512x512 | Liver | Computed tomography

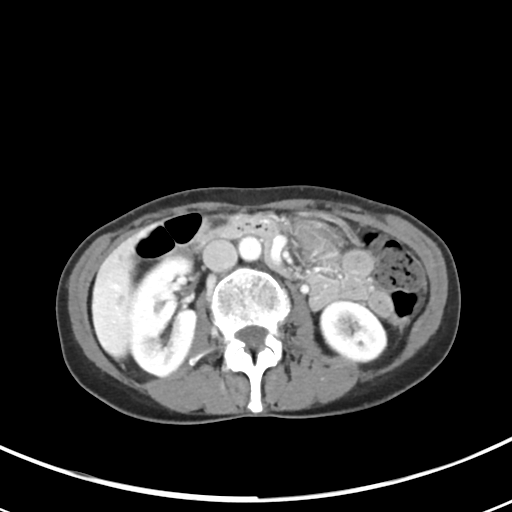 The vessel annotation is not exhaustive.
Segmented structures:
• liver tumor: <box>109,250,127,312</box>